Computed tomography. Image size 512x512. Slice index 22. Abdomen.
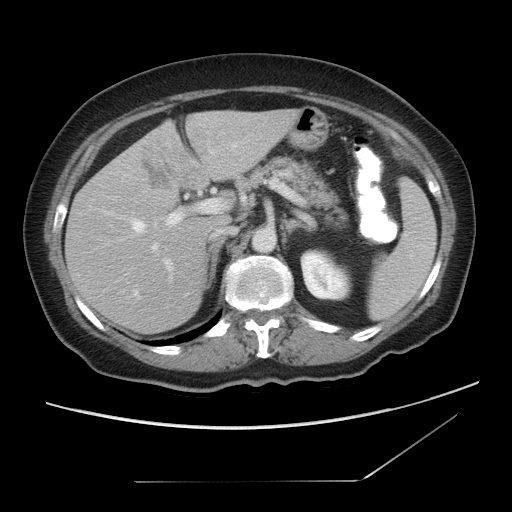
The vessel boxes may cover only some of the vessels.
The liver tumor appears at <box>143,156,175,190</box>. 5 hepatic vessel regions are bounded by <box>198,200,222,212</box>, <box>132,219,145,233</box>, <box>153,245,157,249</box>, <box>166,212,182,224</box>, <box>134,291,138,297</box>.